512x512 px | Slice index 14 | CT | Abdomen | Image width 400 mm 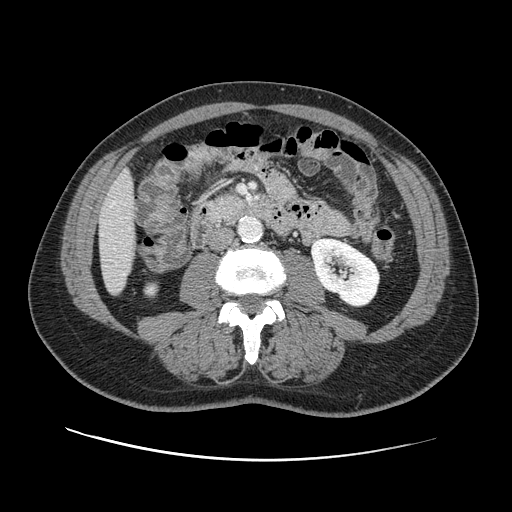

Pancreas at (left=208, top=191, right=251, bottom=224).